T2-weighted magnetic resonance.
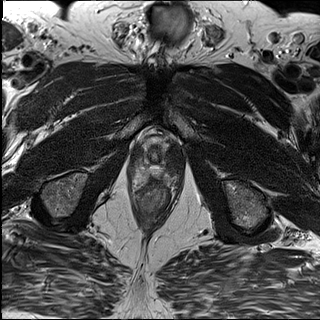
ADC magnetic resonance.
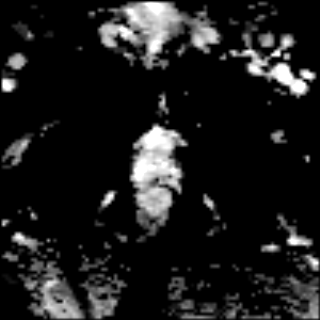
Pelvis
The prostate transition zone lies within 146 142 164 168.